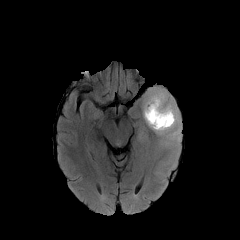
FLAIR magnetic resonance.
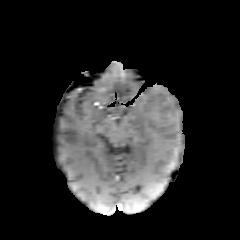
T1-weighted magnetic resonance.
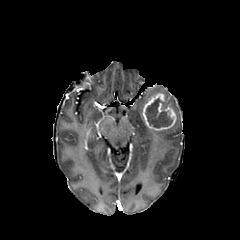
Same slice, post-contrast T1-weighted MRI.
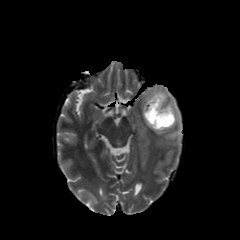
Same slice, T2-weighted MR image.
Head
Enhancing tumor at 142:92:176:130.
Non-enhancing tumor core at 162:96:170:108, 146:99:172:127.
Edema at 141:86:182:167.